FLAIR magnetic resonance.
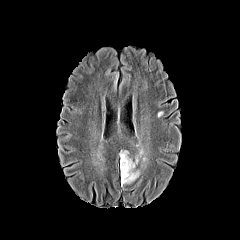
T1-weighted magnetic resonance.
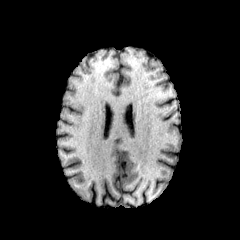
Post-contrast T1-weighted magnetic resonance.
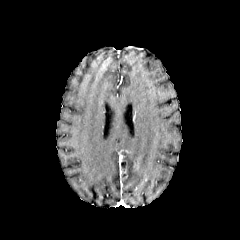
T2-weighted magnetic resonance.
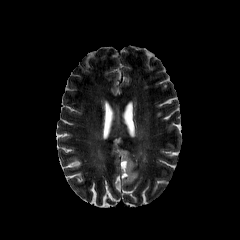
240x240
enhancing tumor: 120, 158, 127, 187 | edema: 120, 150, 139, 184